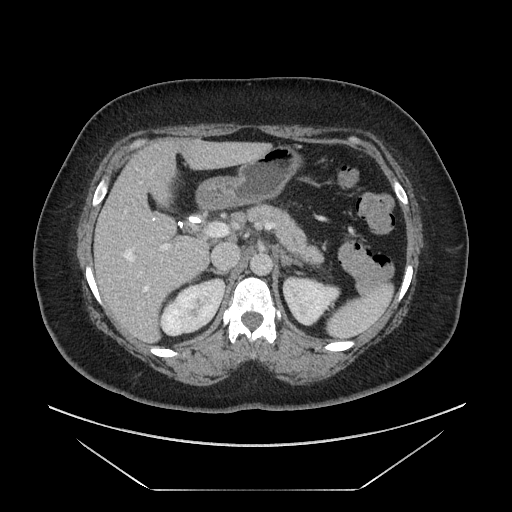
CT image | Abdomen | 512x512
<segmentation>
  <pancreas>bbox(245, 205, 322, 263)</pancreas>
</segmentation>